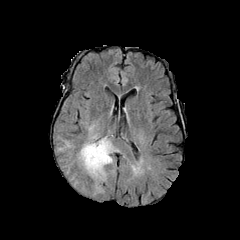
FLAIR MRI.
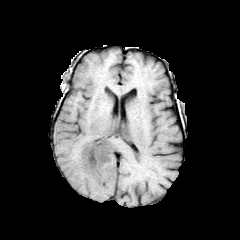
T1-weighted magnetic resonance.
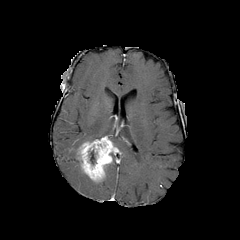
Post-contrast T1-weighted MR of the same slice.
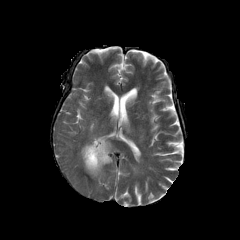
T2-weighted MRI.
Non-enhancing tumor core — (x1=90, y1=150, x2=95, y2=163).
Edema — (x1=83, y1=119, x2=102, y2=141), (x1=92, y1=152, x2=116, y2=196).
Enhancing tumor — (x1=76, y1=137, x2=116, y2=182).